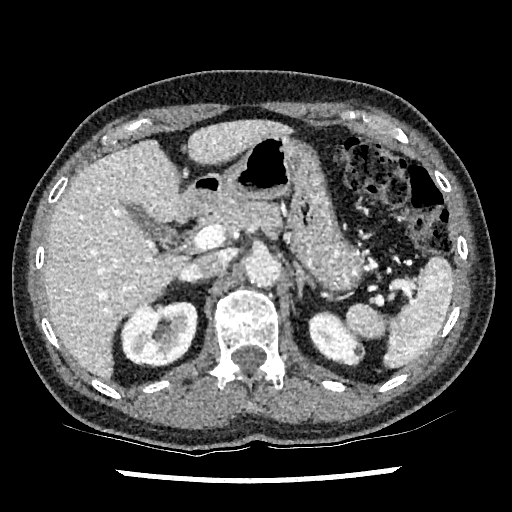

CT image
{
  "kidney": [
    "(x1=310, y1=315, x2=357, y2=363)",
    "(x1=123, y1=303, x2=196, y2=364)"
  ],
  "liver": [
    "(x1=45, y1=140, x2=190, y2=379)",
    "(x1=188, y1=120, x2=294, y2=164)"
  ]
}